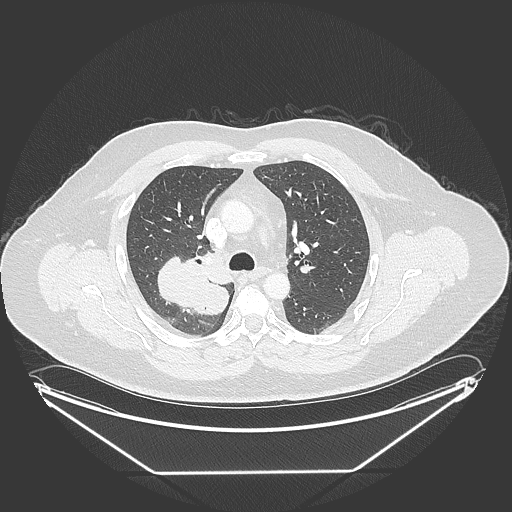 Lung | CT slice
{"lung_tumor": ["bbox(158, 251, 231, 313)"]}